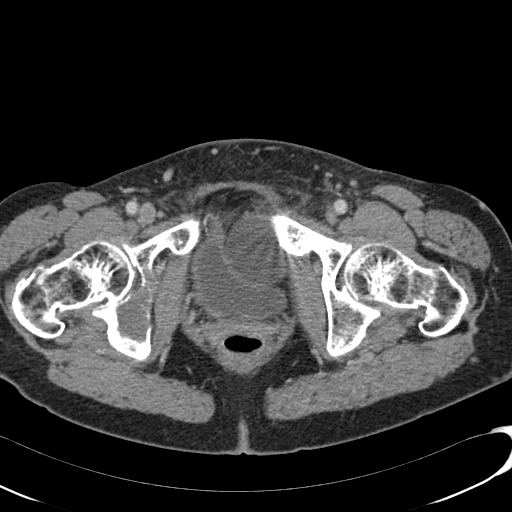 Lower abdomen. CT image.
urinary_bladder:
  - <bbox>193, 217, 286, 326</bbox>